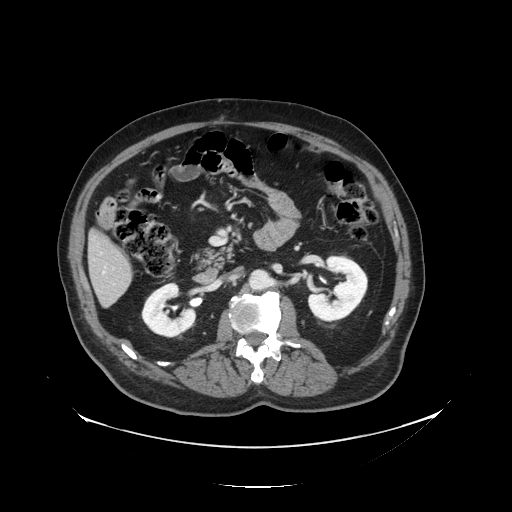
CT; Liver

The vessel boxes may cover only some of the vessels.
Hepatic vessel — bbox(103, 267, 105, 273).